Abdomen | Computed tomography 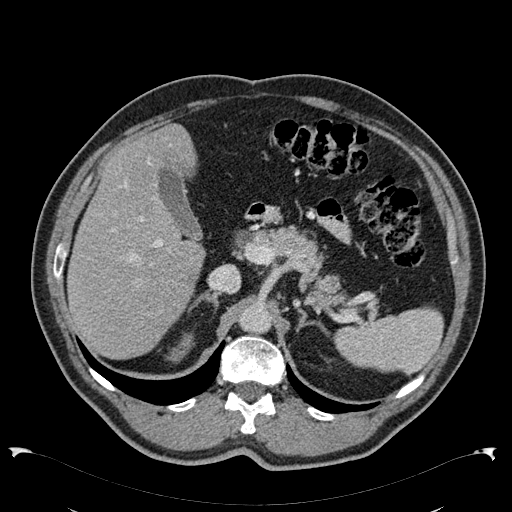

kidney:
  - <bbox>167, 334, 192, 360</bbox>
liver:
  - <bbox>67, 124, 205, 358</bbox>
hepatic_lesion:
  - <bbox>153, 195, 160, 206</bbox>